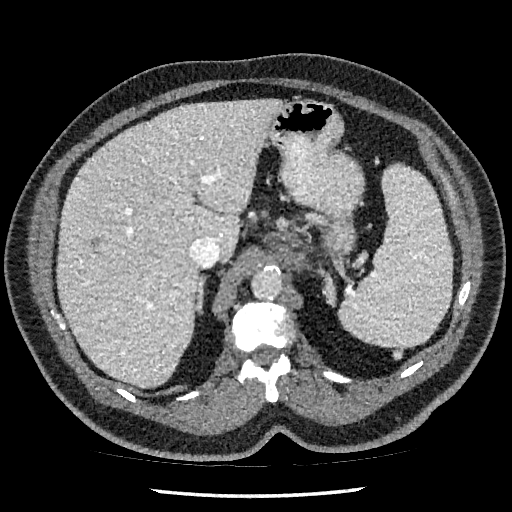 Computed tomography, Abdomen
The liver is at 57:99:279:387.